CT image. 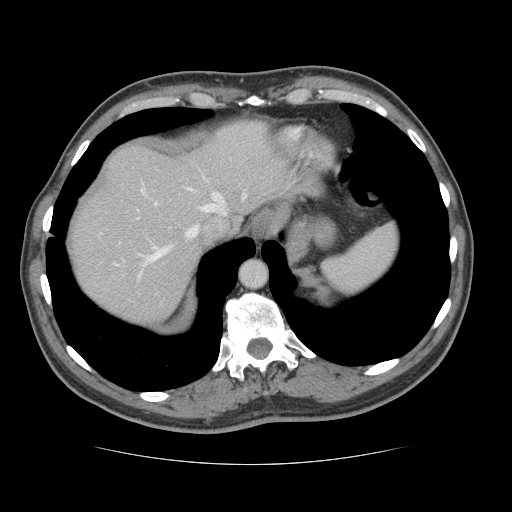

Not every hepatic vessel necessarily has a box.
9 hepatic vessel regions are located at [114, 263, 117, 264], [154, 202, 157, 204], [141, 184, 143, 192], [184, 186, 192, 189], [242, 192, 245, 198], [137, 245, 168, 263], [186, 226, 197, 237], [138, 272, 140, 279], [201, 192, 224, 213].